CT, Slice 59 of 129

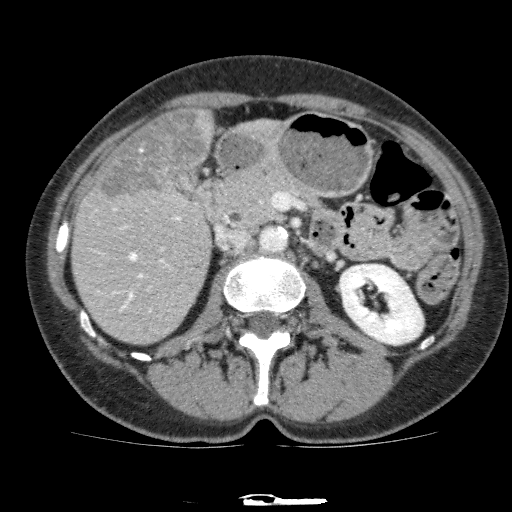 The kidney is bounded by [x1=340, y1=264, x2=423, y2=344]. The hepatic lesion is at [x1=98, y1=110, x2=209, y2=199]. 4 liver regions appear at [x1=195, y1=109, x2=215, y2=152], [x1=71, y1=162, x2=211, y2=345], [x1=237, y1=119, x2=284, y2=135], [x1=181, y1=163, x2=203, y2=173].